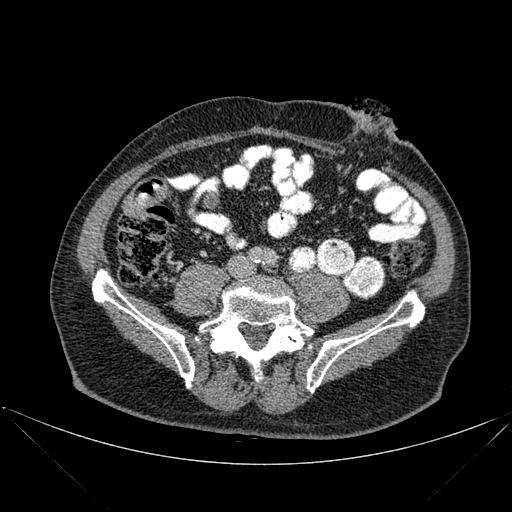
CT slice
<segmentation>
  <bone>left=199, top=283, right=313, bottom=380; left=307, top=292, right=424, bottom=392; left=92, top=270, right=194, bottom=388</bone>
</segmentation>